Slice 43 of 104 | Image size 512x512 | Field of view 442 mm wide, 2.50 mm slice spacing | CT scan slice
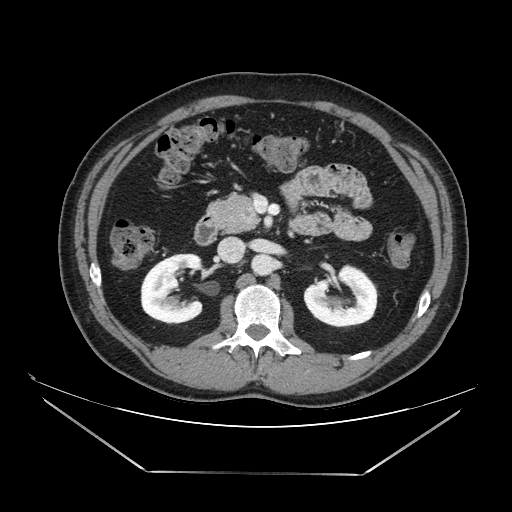

Segmented structures:
* pancreas: [x1=208, y1=193, x2=258, y2=233]